CT image | Abdomen 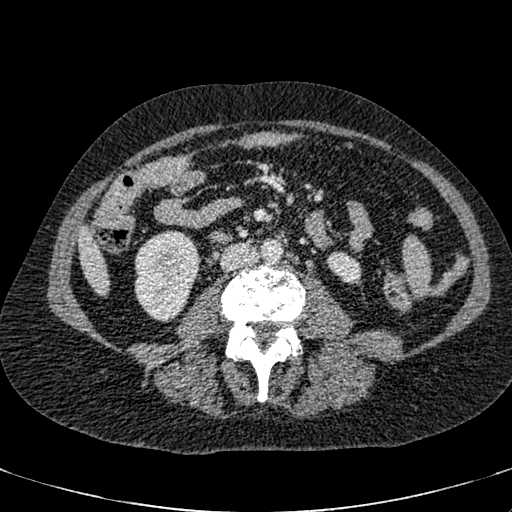
{"kidney": ["327,253,354,280", "135,231,199,320"], "liver": ["77,227,108,291"]}